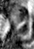

Magnetic resonance. Medial temporal lobe.
The anterior hippocampus is located at bbox=[12, 8, 27, 21].